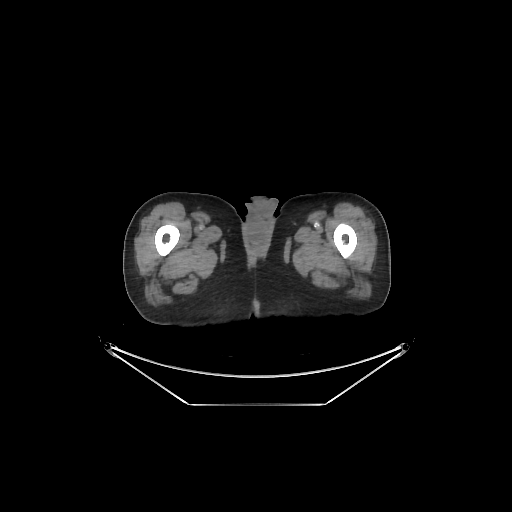
CT slice
{
  "bone": [
    "<box>333,223,356,258</box>",
    "<box>155,222,179,255</box>"
  ]
}